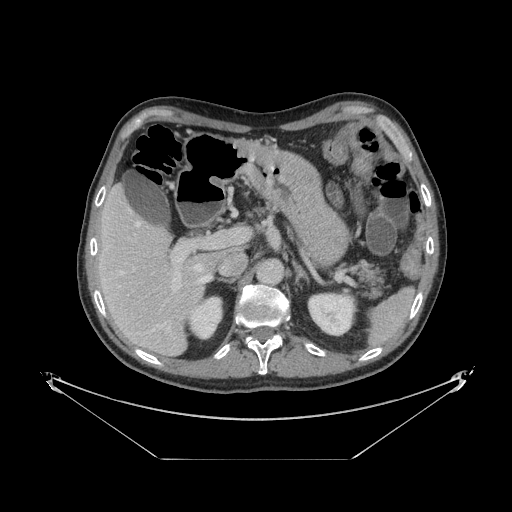
CT image

Segmented structures:
• pancreas: l=350, t=265, r=386, b=298